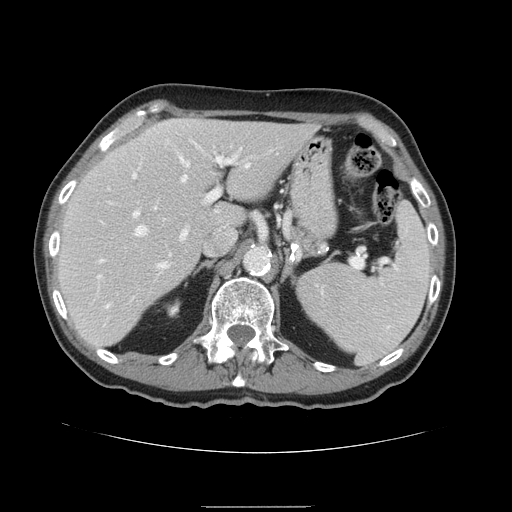 CT. Liver.
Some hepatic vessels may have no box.
Annotated regions:
- hepatic vessel (principal 15 of 17): box(136, 226, 146, 235); box(158, 263, 167, 267); box(204, 243, 212, 254); box(181, 229, 187, 237); box(215, 154, 237, 163); box(133, 210, 139, 216); box(180, 155, 189, 165); box(213, 212, 237, 246); box(98, 275, 100, 277); box(106, 304, 109, 307); box(245, 163, 249, 166); box(133, 174, 136, 177); box(98, 259, 102, 261); box(207, 190, 218, 200); box(182, 175, 187, 180)